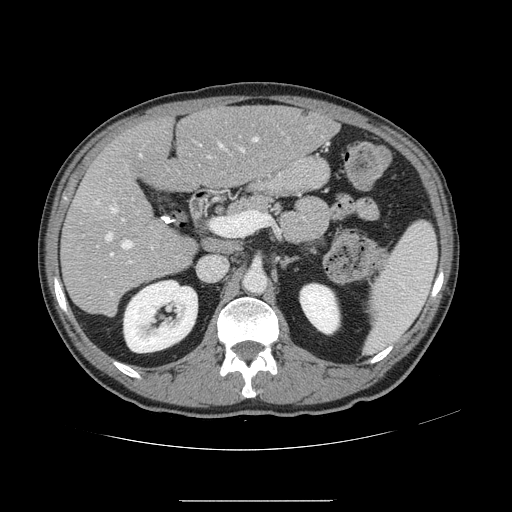

CT slice
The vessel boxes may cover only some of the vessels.
12 hepatic vessel regions are located at region(253, 138, 257, 140); region(122, 240, 131, 248); region(110, 253, 112, 255); region(239, 147, 243, 151); region(218, 143, 223, 147); region(128, 261, 132, 262); region(106, 233, 112, 240); region(150, 244, 153, 248); region(122, 219, 124, 220); region(140, 154, 141, 156); region(111, 203, 117, 212); region(109, 291, 112, 294).